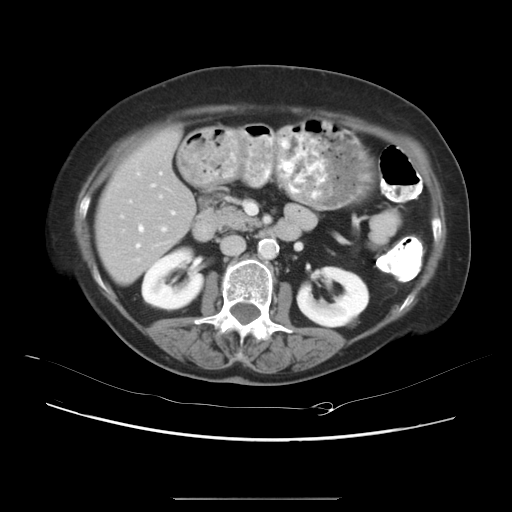 Abdomen | Image size 512x512 | CT scan slice
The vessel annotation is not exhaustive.
hepatic vessel: (x1=171, y1=211, x2=174, y2=214), (x1=134, y1=258, x2=139, y2=261), (x1=159, y1=195, x2=162, y2=197), (x1=165, y1=188, x2=168, y2=190), (x1=160, y1=172, x2=161, y2=174), (x1=136, y1=172, x2=139, y2=175), (x1=152, y1=244, x2=161, y2=246), (x1=151, y1=184, x2=155, y2=186), (x1=160, y1=226, x2=166, y2=231), (x1=129, y1=200, x2=131, y2=202), (x1=138, y1=225, x2=142, y2=232), (x1=120, y1=215, x2=122, y2=218), (x1=136, y1=244, x2=139, y2=248)